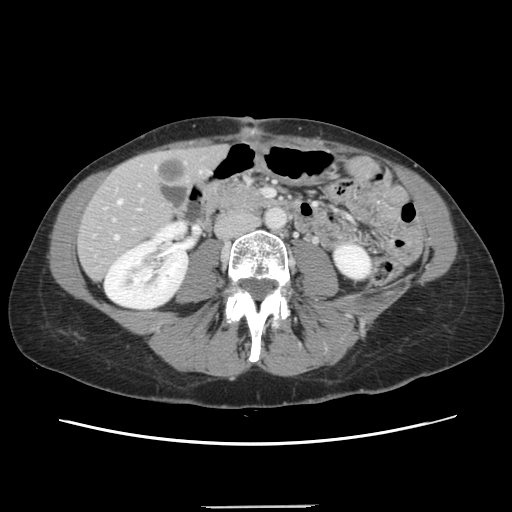 Abdomen; CT slice
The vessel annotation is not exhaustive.
hepatic_vessel:
  - box=[154, 166, 155, 168]
  - box=[138, 184, 139, 185]
  - box=[117, 200, 121, 204]
  - box=[114, 235, 118, 238]
  - box=[113, 219, 114, 220]
liver_tumor:
  - box=[158, 158, 184, 182]